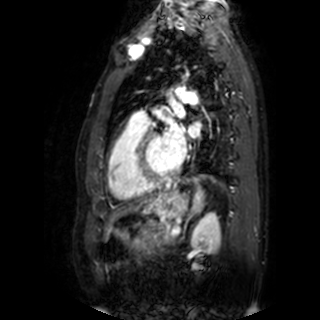
320x320; Heart; MR
3 left atrium regions appear at (164,123,186,164), (188,125,199,137), (177,110,185,117).